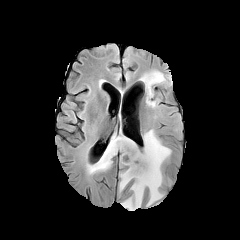
FLAIR MR.
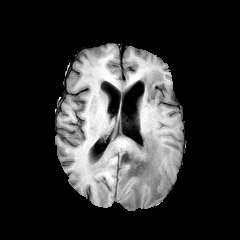
T1-weighted MR.
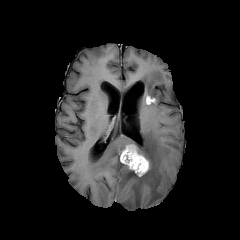
Same slice, post-contrast T1-weighted MR.
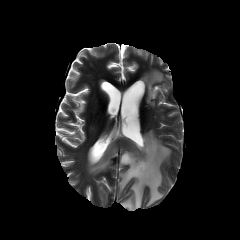
T2-weighted MR image of the same slice.
Edema: bounding box 140 70 165 106, 119 130 171 209, 88 132 134 173.
Enhancing tumor: bounding box 120 145 149 175.
Non-enhancing tumor core: bounding box 127 154 153 178.